CT slice; 512x512 px; Slice 72 of 95

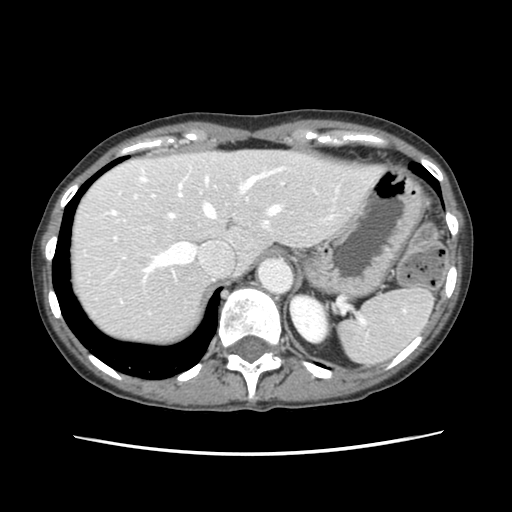
Spleen at <box>337,288,431,363</box>.